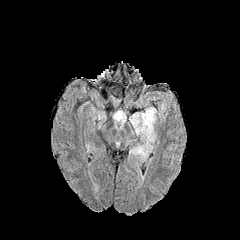
FLAIR MR.
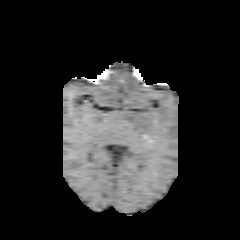
T1-weighted MR image.
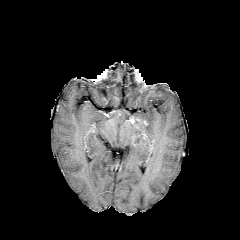
Same slice, post-contrast T1-weighted MRI.
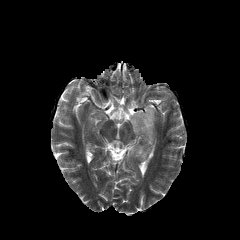
T2-weighted MRI.
Image size 240x240
Edema: bounding box (left=113, top=111, right=125, bottom=129), (left=129, top=106, right=157, bottom=162), (left=158, top=102, right=166, bottom=120).
Enhancing tumor: bounding box (left=127, top=115, right=148, bottom=131).